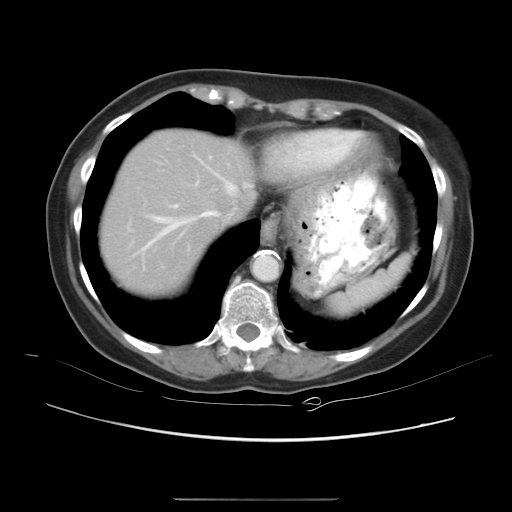

CT slice
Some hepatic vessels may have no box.
8 hepatic vessel regions are bounded by (left=201, top=211, right=218, bottom=216), (left=169, top=205, right=177, bottom=207), (left=138, top=216, right=196, bottom=253), (left=209, top=157, right=210, bottom=158), (left=246, top=185, right=248, bottom=186), (left=195, top=182, right=198, bottom=185), (left=194, top=156, right=236, bottom=195), (left=128, top=223, right=131, bottom=231).